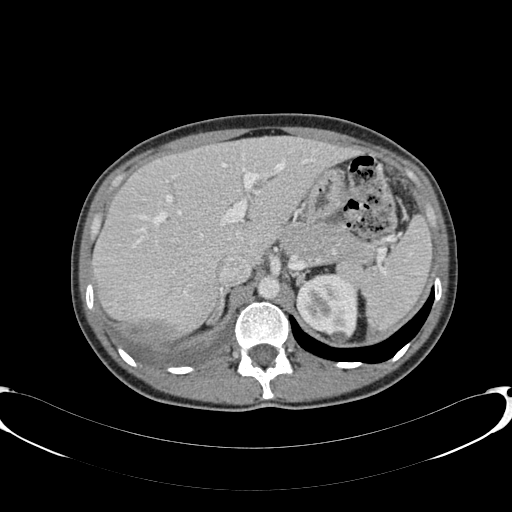
Abdomen; CT image
Liver: bounding box 92 137 359 338.
Kidney: bounding box 297 275 356 342.